FLAIR MR image.
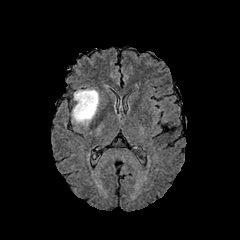
T1-weighted MR image.
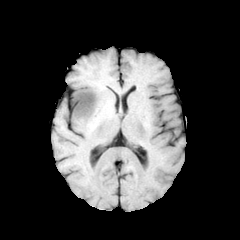
Post-contrast T1-weighted MR.
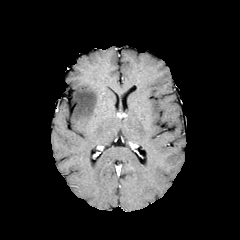
T2-weighted magnetic resonance.
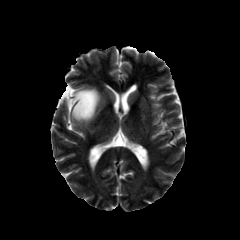
Edema — (x1=72, y1=88, x2=99, y2=123).